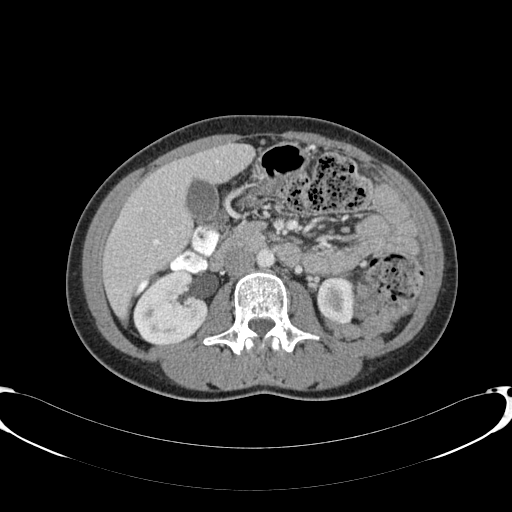
CT image; Image size 512x512
Kidney = [318,278,352,324], [134,269,206,343].
Liver = [103,144,253,316].